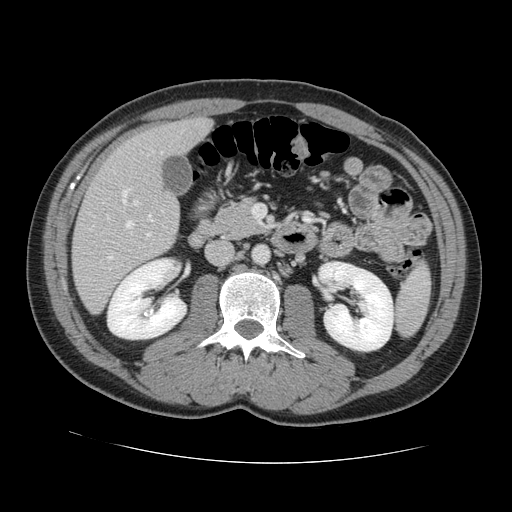
CT scan slice
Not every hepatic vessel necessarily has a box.
hepatic vessel: box=[122, 188, 130, 205]; box=[106, 215, 108, 219]; box=[151, 149, 152, 152]; box=[147, 214, 152, 221]; box=[162, 211, 163, 212]; box=[145, 233, 150, 238]; box=[108, 253, 112, 259]; box=[126, 221, 132, 227]; box=[108, 267, 109, 269]; box=[133, 201, 138, 205]; box=[160, 151, 162, 153]